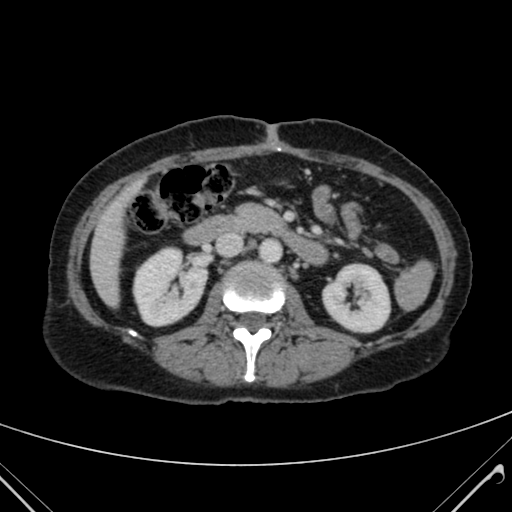
Computed tomography

The liver is at [x1=91, y1=179, x2=141, y2=303]. 2 kidney regions are bounded by [x1=135, y1=250, x2=205, y2=324], [x1=324, y1=265, x2=388, y2=331].